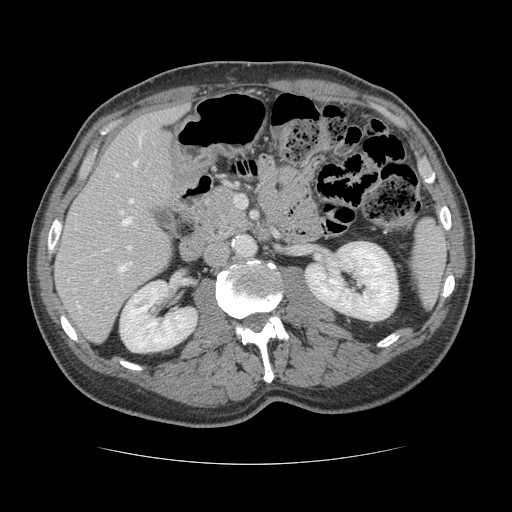

Abdomen, CT image
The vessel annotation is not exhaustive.
Segmented structures:
- hepatic vessel: l=120, t=210, r=123, b=213; l=119, t=261, r=131, b=271; l=139, t=136, r=140, b=142; l=95, t=280, r=96, b=281; l=129, t=199, r=133, b=202; l=134, t=161, r=136, b=165; l=127, t=246, r=130, b=248; l=77, t=302, r=80, b=311; l=115, t=173, r=118, b=176; l=123, t=218, r=131, b=223